Field of view 350 mm wide, 0.70 mm slice spacing; CT image; Image size 512x512; Slice 389/647
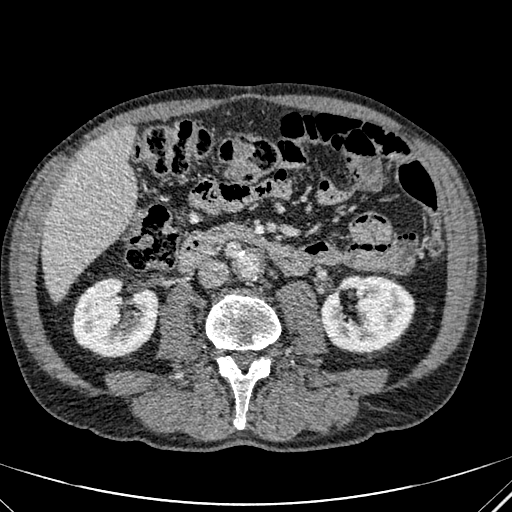 Kidney — 322 277 413 350, 74 279 156 355.
Liver — 41 124 136 301.